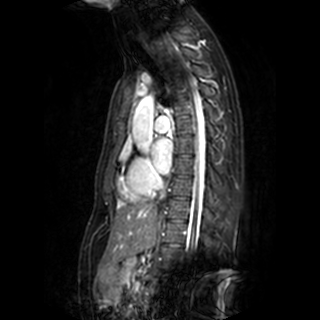
MRI, 320x320
Left atrium: bounding box (left=152, top=138, right=172, bottom=174).